Slice 54/110; CT slice

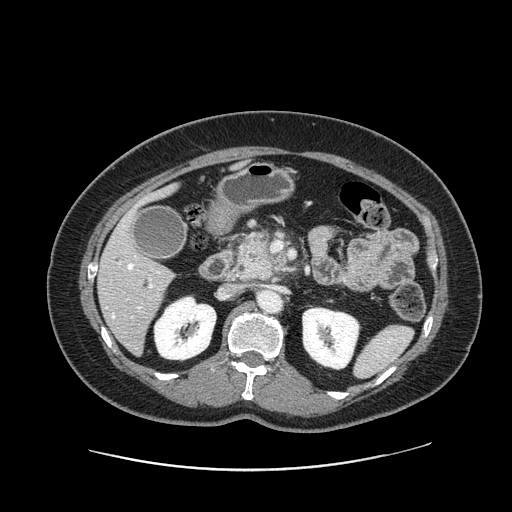
Segmented structures:
* pancreas: [x1=237, y1=232, x2=287, y2=280]
* pancreatic tumor: [x1=242, y1=242, x2=266, y2=266]